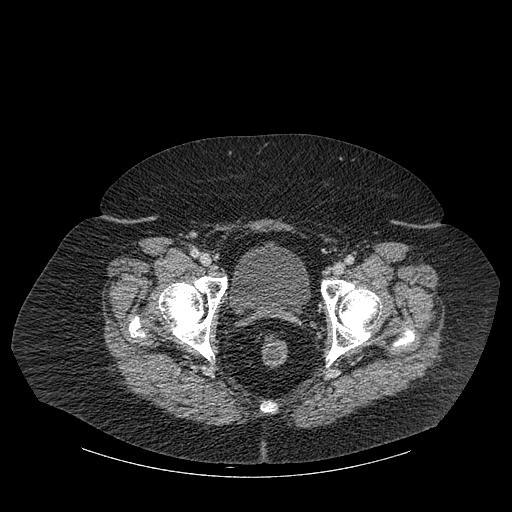
CT scan slice | 512x512 px | Pelvis
5 bone regions are located at 393,328,414,346; 158,276,227,360; 129,316,145,337; 261,403,276,411; 321,280,381,366. The urinary bladder appears at 230,242,311,322.